Brain
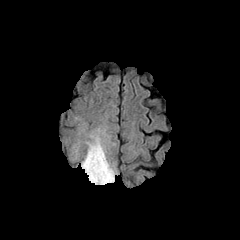
FLAIR MR image.
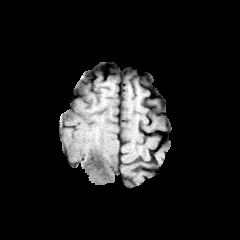
Same slice, T1-weighted MRI.
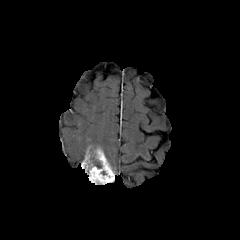
Post-contrast T1-weighted MR.
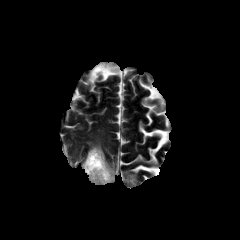
T2-weighted MR image.
edema: (x1=71, y1=125, x2=118, y2=175) | non-enhancing tumor core: (x1=90, y1=154, x2=101, y2=168) | enhancing tumor: (x1=81, y1=146, x2=115, y2=184)